Field of view 240 mm wide, 1.00 mm slice spacing.
FLAIR magnetic resonance.
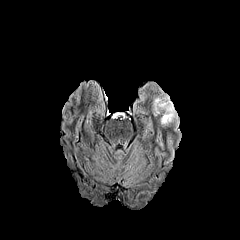
T1-weighted MR image.
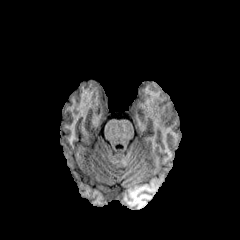
Post-contrast T1-weighted MR image.
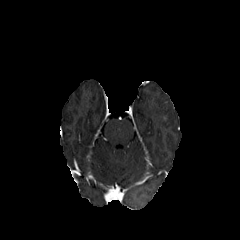
T2-weighted MRI.
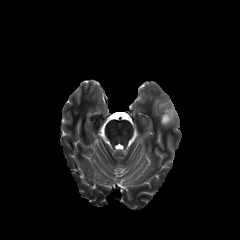
<segmentation>
  <edema>{"x1": 150, "y1": 83, "x2": 178, "y2": 132}, {"x1": 142, "y1": 117, "x2": 152, "y2": 130}</edema>
</segmentation>